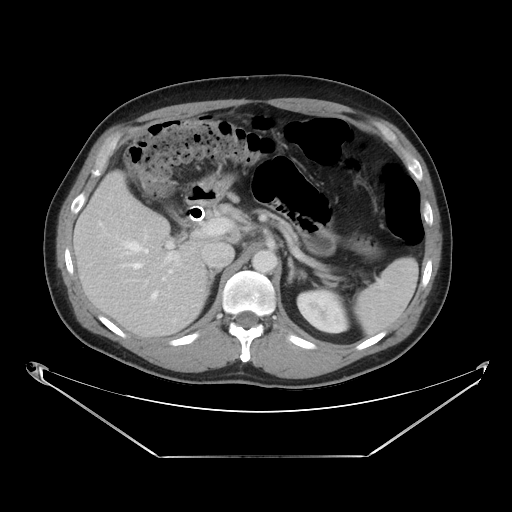
CT slice; Abdomen; 512x512
Pancreas: bounding box (273,219,290,232).